Field of view 240x240 mm, 240x240 px
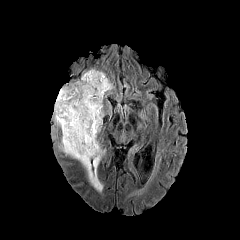
FLAIR MR image.
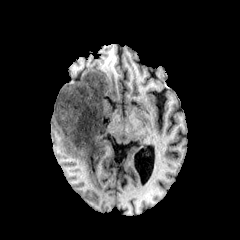
T1-weighted MR image of the same slice.
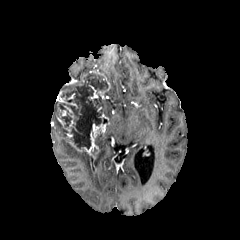
Post-contrast T1-weighted MRI.
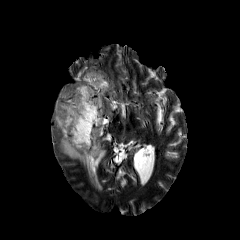
Same slice, T2-weighted MR image.
<segmentation>
  <non-enhancing_tumor_core>bbox=[52, 71, 108, 152]</non-enhancing_tumor_core>
  <edema>bbox=[61, 138, 105, 191]; bbox=[104, 102, 111, 117]</edema>
  <enhancing_tumor>bbox=[56, 90, 67, 102]; bbox=[89, 85, 105, 100]; bbox=[83, 112, 109, 155]; bbox=[63, 105, 75, 138]</enhancing_tumor>
</segmentation>